Field of view 400 mm wide, 1.37 mm slice spacing. Cardiac. MR image. Image size 320x320. Slice index 38.

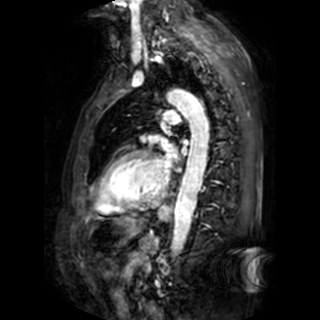 {
  "left_atrium": [
    "x1=162 y1=139 x2=176 y2=172"
  ]
}